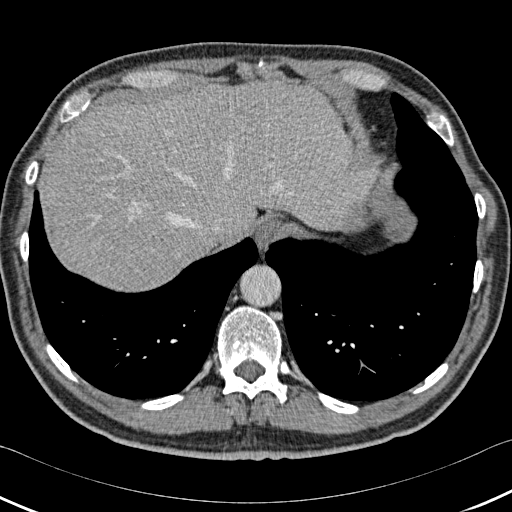
Image size 512x512 | Computed tomography

liver: box(39, 83, 374, 291) | lung: box(28, 190, 260, 400); box(265, 92, 478, 404) | bone: box(413, 363, 447, 393); box(65, 100, 88, 121); box(46, 345, 77, 381); box(25, 161, 37, 184); box(142, 395, 183, 410); box(428, 113, 453, 145); box(473, 260, 483, 292); box(281, 362, 290, 373); box(318, 393, 358, 413); box(218, 307, 286, 403); box(475, 193, 485, 218); box(20, 232, 28, 261); box(62, 101, 70, 111)